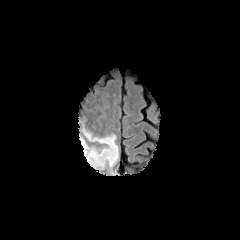
FLAIR MRI.
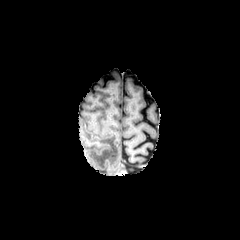
T1-weighted MR image.
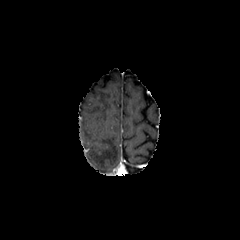
Post-contrast T1-weighted MR of the same slice.
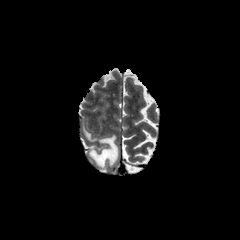
T2-weighted MR of the same slice.
Head. 240x240 px.
Edema: bbox=[90, 135, 118, 166].